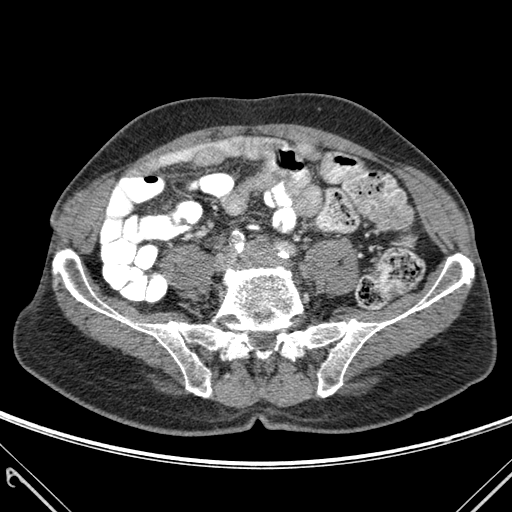

CT
{
  "bone": [
    "bbox(257, 352, 269, 358)",
    "bbox(53, 249, 473, 396)"
  ]
}